CT. Slice index 557. Field of view 350 mm wide, 0.70 mm slice spacing. Abdomen.
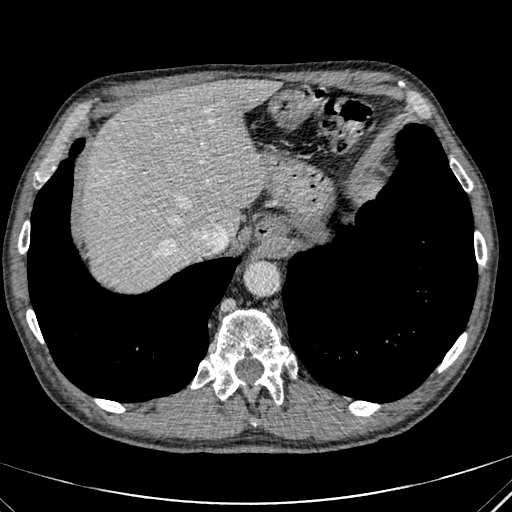
Liver at box(84, 79, 279, 291).